Slice 304 of 836. CT.
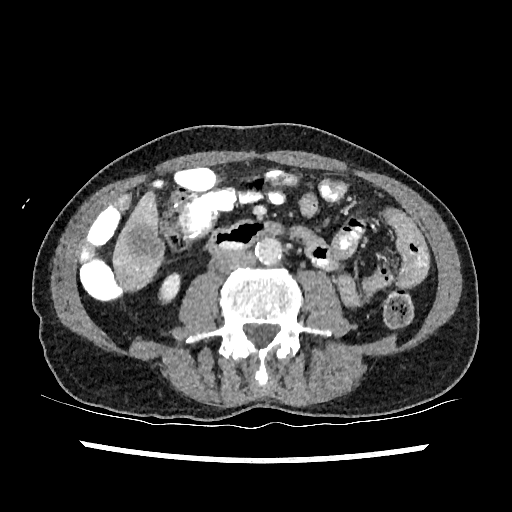 The liver lesion is at box(127, 224, 162, 257). The liver appears at box(114, 192, 161, 290). The kidney is bounded by box(162, 275, 179, 298).